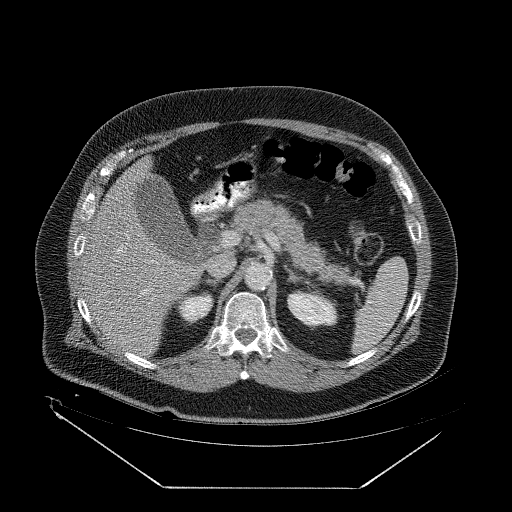

CT image
Findings:
- pancreas: (231, 199, 366, 290)